Liver; Slice 58/138; Image size 512x512; Computed tomography

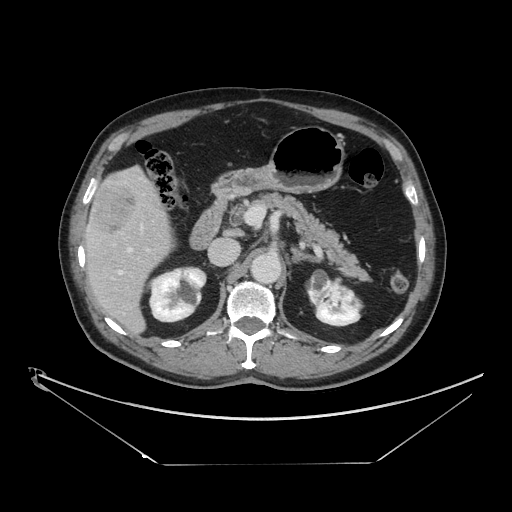

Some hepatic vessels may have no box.
Liver tumor = box(89, 183, 137, 235).
Hepatic vessel = box(140, 224, 142, 231); box(147, 249, 149, 250); box(128, 248, 132, 252); box(116, 270, 122, 274).